Slice 61 of 82; CT; Image size 512x512

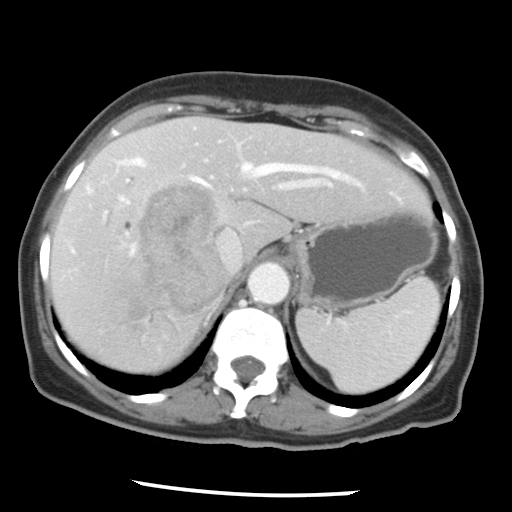 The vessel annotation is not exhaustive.
liver tumor: {"x1": 126, "y1": 180, "x2": 226, "y2": 322} | hepatic vessel: {"x1": 113, "y1": 155, "x2": 147, "y2": 171}, {"x1": 189, "y1": 175, "x2": 212, "y2": 187}, {"x1": 219, "y1": 229, "x2": 240, "y2": 267}, {"x1": 127, "y1": 243, "x2": 136, "y2": 255}, {"x1": 307, "y1": 180, "x2": 320, "y2": 183}, {"x1": 68, "y1": 241, "x2": 74, "y2": 253}, {"x1": 118, "y1": 195, "x2": 129, "y2": 204}, {"x1": 221, "y1": 208, "x2": 227, "y2": 219}, {"x1": 241, "y1": 161, "x2": 358, "y2": 183}, {"x1": 82, "y1": 182, "x2": 93, "y2": 194}, {"x1": 238, "y1": 143, "x2": 239, "y2": 147}, {"x1": 243, "y1": 189, "x2": 246, "y2": 190}, {"x1": 280, "y1": 183, "x2": 295, "y2": 187}